CT image 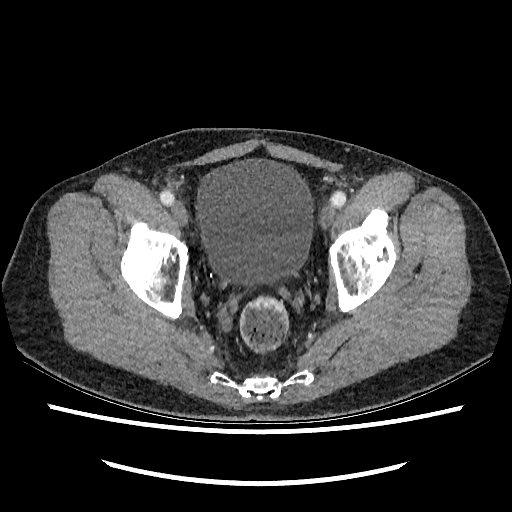

Urinary bladder = x1=195, y1=159, x2=313, y2=286.